Brain. Slice 89 of 155.
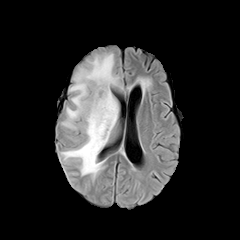
FLAIR MR.
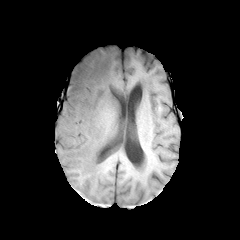
T1-weighted magnetic resonance.
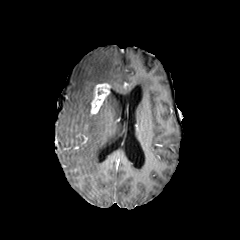
Post-contrast T1-weighted magnetic resonance.
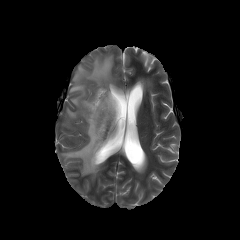
Same slice, T2-weighted MR.
The enhancing tumor is at 90, 83, 109, 115. The non-enhancing tumor core lies within 87, 96, 96, 117. The edema is at 61, 53, 118, 177.